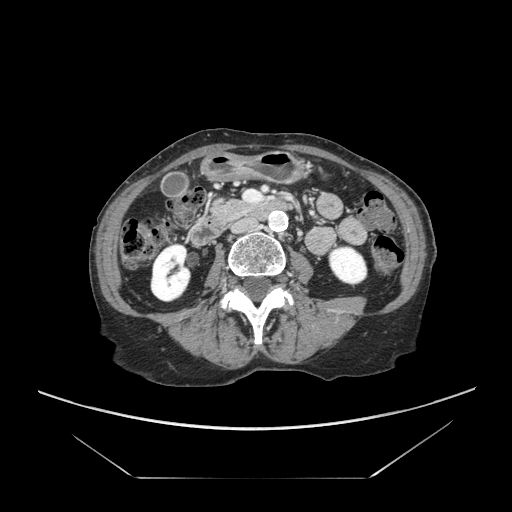

CT image | 512x512 px

Annotated regions:
- pancreas: l=207, t=196, r=264, b=228